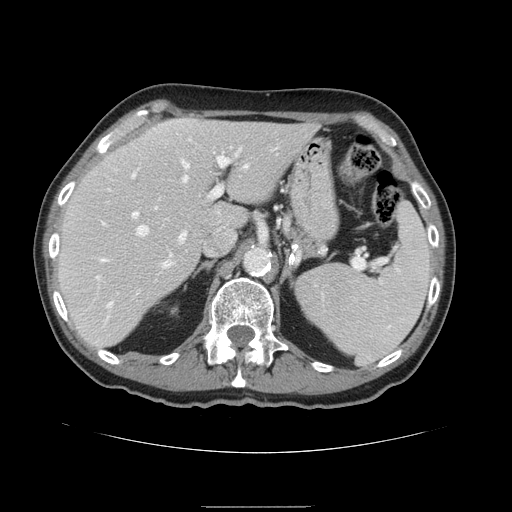

CT scan slice.

<segmentation>
  <spleen>[x1=296, y1=203, x2=431, y2=363]</spleen>
</segmentation>